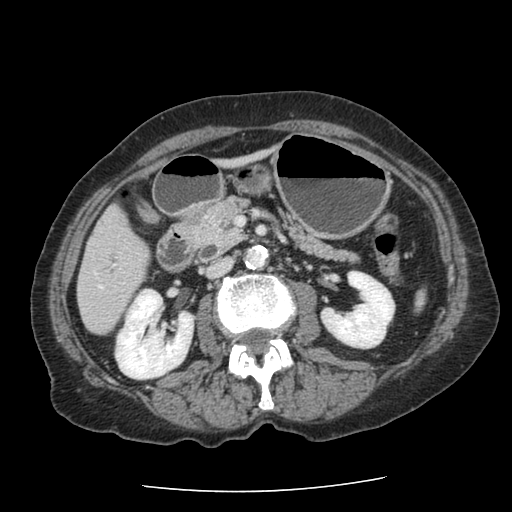

512x512 px; Computed tomography
2 pancreas regions are located at [x1=288, y1=221, x2=354, y2=259], [x1=190, y1=197, x2=248, y2=252].